Slice 92/129. CT slice.
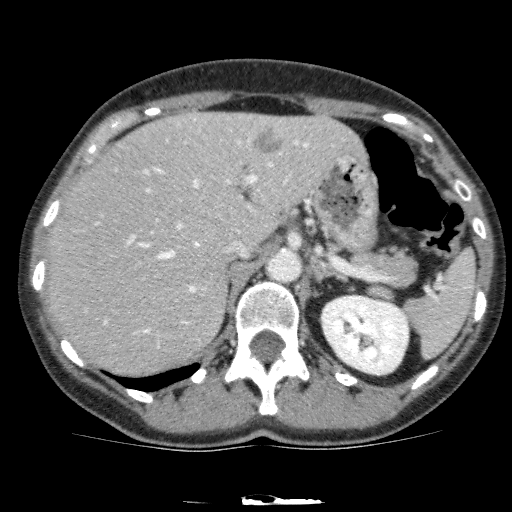

The liver appears at (45,112,367,372). The kidney appears at (322,296,408,374). 2 hepatic lesion regions appear at (191,240,202,249), (251,125,284,156).